Image size 240x240. Brain.
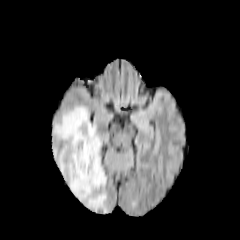
FLAIR magnetic resonance.
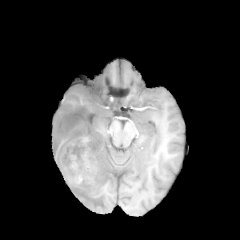
T1-weighted magnetic resonance of the same slice.
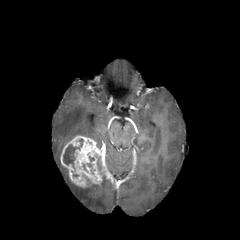
Post-contrast T1-weighted MR.
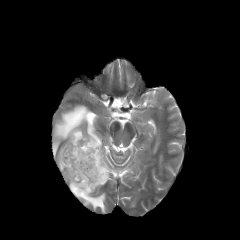
Same slice, T2-weighted MRI.
The edema is at <bbox>52, 105, 106, 213</bbox>. The non-enhancing tumor core is at <bbox>63, 143, 77, 169</bbox>. The enhancing tumor is bounded by <bbox>60, 135, 104, 187</bbox>.